Brain. Slice 76 of 155.
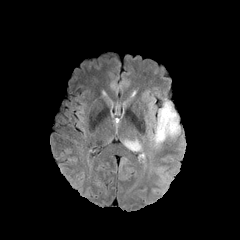
FLAIR MR image.
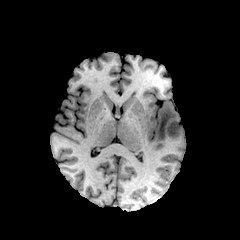
T1-weighted MR image.
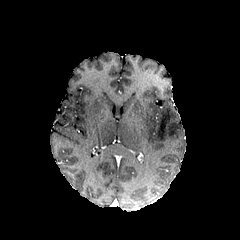
Post-contrast T1-weighted MRI.
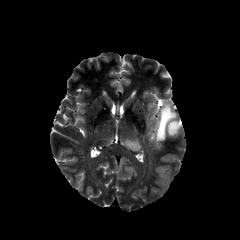
T2-weighted magnetic resonance.
Edema: bounding box x1=122, y1=139, x2=141, y2=151; x1=153, y1=101, x2=179, y2=145.